CT scan slice, 512x512 px, Slice 382/733, Field of view 388 mm wide, 0.70 mm slice spacing
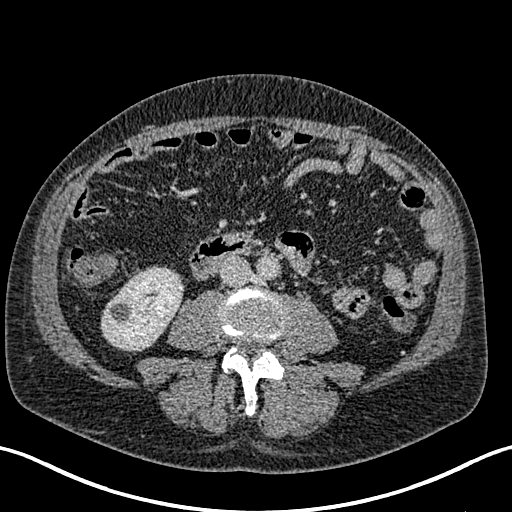 kidney:
  - bbox(102, 268, 181, 349)